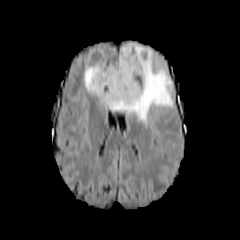
FLAIR MRI.
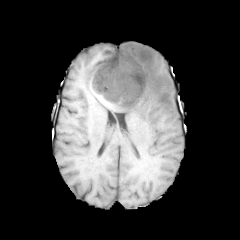
T1-weighted magnetic resonance.
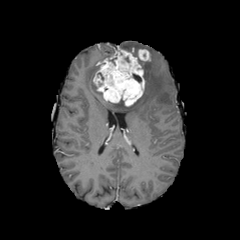
Post-contrast T1-weighted MRI.
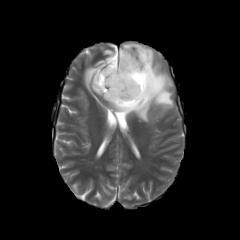
T2-weighted magnetic resonance.
Head
Enhancing tumor: bounding box bbox=[137, 49, 151, 61]; bbox=[93, 49, 144, 106].
Edema: bounding box bbox=[84, 43, 173, 124].